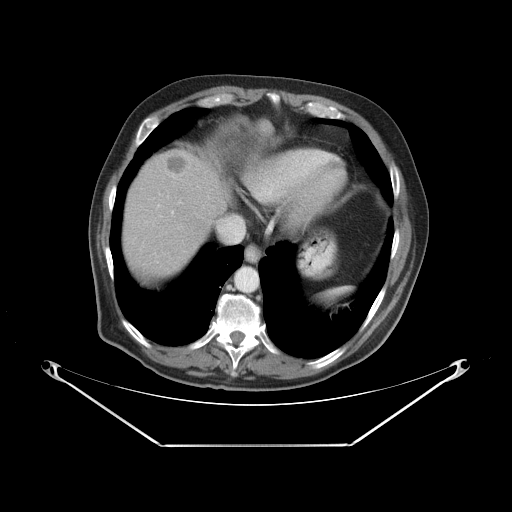
Abdomen. CT slice. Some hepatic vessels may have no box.
<segmentation>
  <hepatic_vessel>218 225 220 228, 157 205 159 207</hepatic_vessel>
  <liver_tumor>166 156 187 172</liver_tumor>
</segmentation>